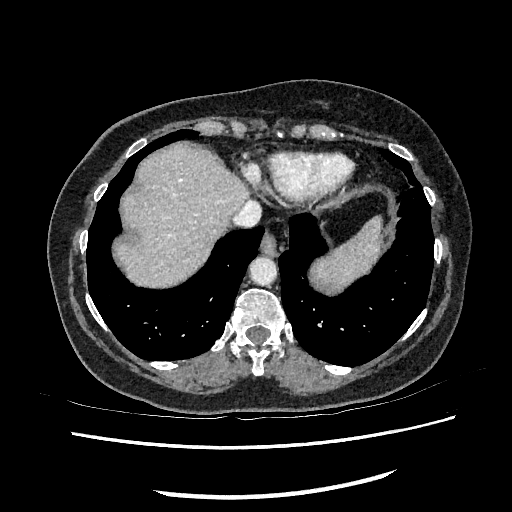

Abdomen; Computed tomography
liver:
  - rect(115, 144, 246, 285)